Slice 105/155 | Image size 240x240
FLAIR MR.
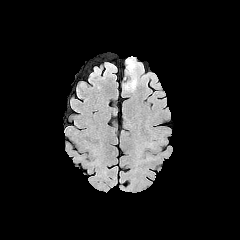
T1-weighted magnetic resonance.
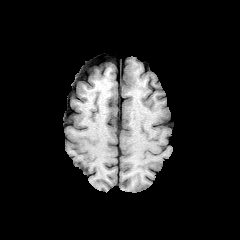
Post-contrast T1-weighted MR image.
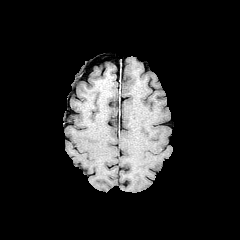
T2-weighted magnetic resonance.
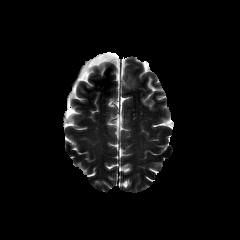
Annotated regions:
- edema: (123,62,137,89)